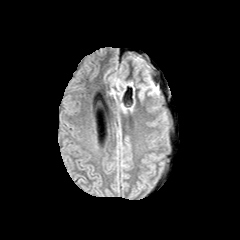
FLAIR magnetic resonance.
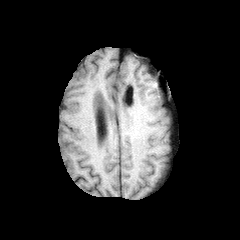
T1-weighted MR image of the same slice.
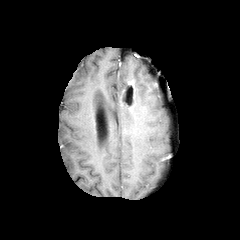
Post-contrast T1-weighted MRI.
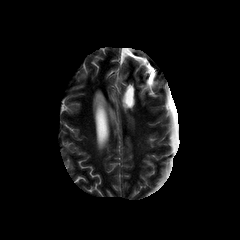
T2-weighted MR.
240x240 px | Head
2 edema regions appear at 138:79:156:98, 112:74:121:87.